MRI slice. Field of view 36x50 mm. Slice index 7. 36x50 px.
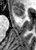 Anterior hippocampus = x1=11 y1=6 x2=24 y2=18.